Slice 36 of 155
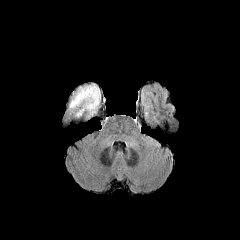
FLAIR magnetic resonance.
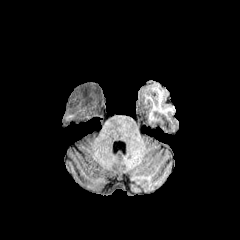
T1-weighted magnetic resonance of the same slice.
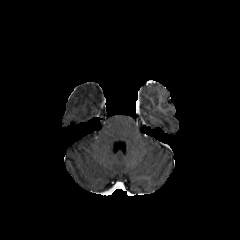
Post-contrast T1-weighted MR.
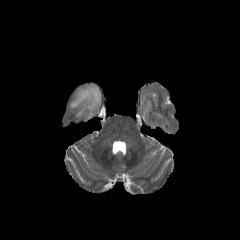
T2-weighted MR image.
edema: x1=69 y1=84 x2=100 y2=111